CT scan slice
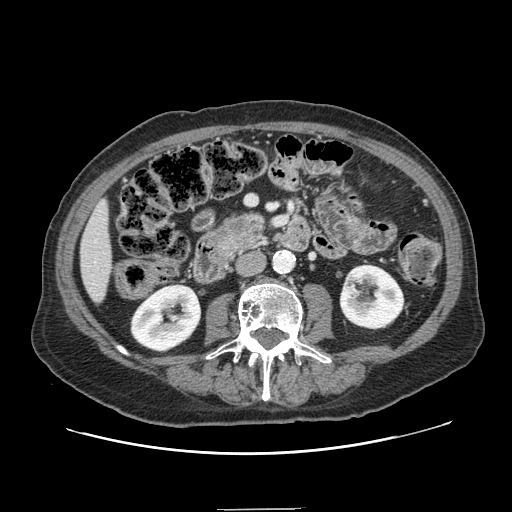 Pancreatic tumor = (left=224, top=217, right=251, bottom=234).
Pancreas = (left=213, top=213, right=263, bottom=254).